Slice 66 of 155; 240x240 px; Head
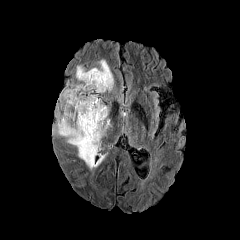
FLAIR MR.
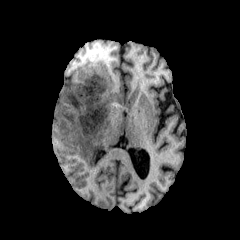
T1-weighted MR of the same slice.
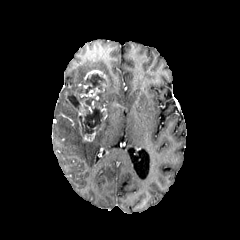
Post-contrast T1-weighted MRI.
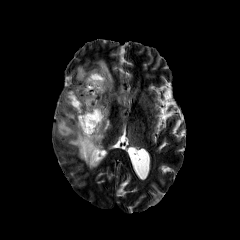
T2-weighted MR.
5 enhancing tumor regions appear at 78, 88, 99, 100; 82, 130, 95, 142; 98, 105, 107, 119; 84, 70, 107, 81; 77, 101, 92, 121. The non-enhancing tumor core lies within 55, 73, 107, 139. 4 edema regions appear at 70, 66, 97, 85; 54, 112, 110, 170; 98, 59, 113, 92; 57, 94, 69, 109.